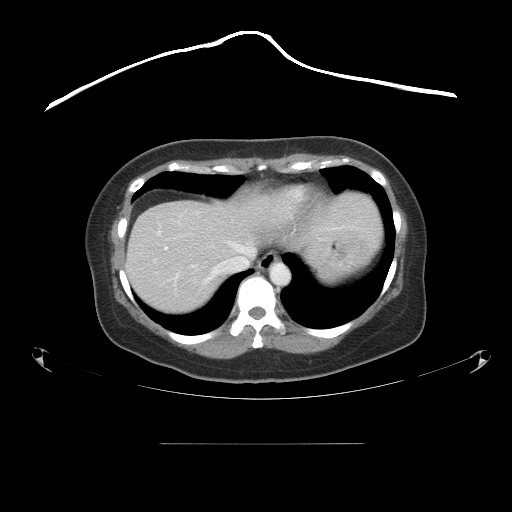

Computed tomography
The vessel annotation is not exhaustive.
hepatic_vessel:
  - <bbox>164, 247, 166, 249</bbox>
  - <bbox>170, 275, 178, 287</bbox>
  - <bbox>192, 265, 195, 267</bbox>
  - <bbox>157, 225, 160, 235</bbox>
  - <bbox>178, 236, 182, 236</bbox>
  - <bbox>175, 221, 179, 223</bbox>
  - <bbox>203, 241, 255, 283</bbox>
  - <bbox>322, 226, 344, 229</bbox>